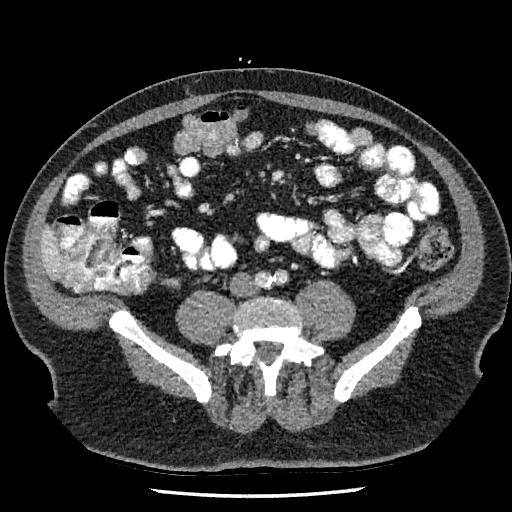
CT slice
liver:
  - (x1=41, y1=228, x2=61, y2=279)